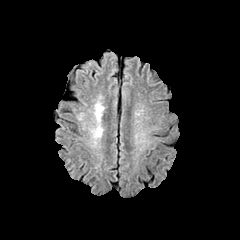
FLAIR MRI.
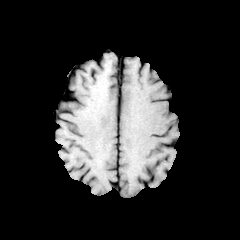
Same slice, T1-weighted MR.
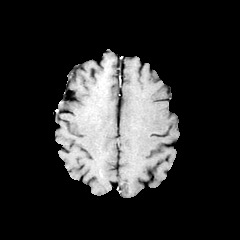
Same slice, post-contrast T1-weighted MR image.
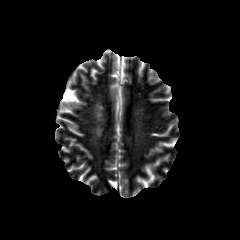
Same slice, T2-weighted magnetic resonance.
Head, Image size 240x240
The edema lies within (90,96,103,145).